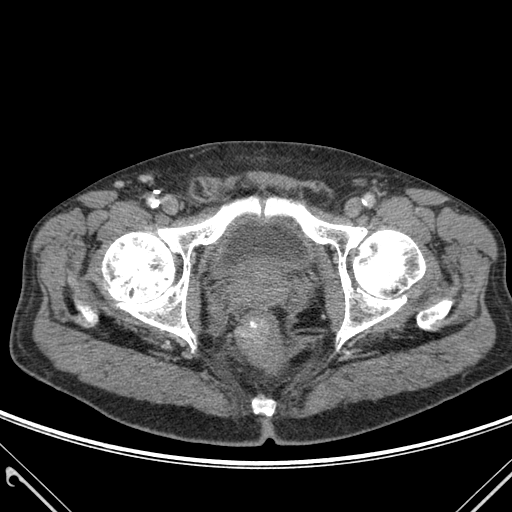 CT

Segmented structures:
- bone: box=[252, 399, 274, 415]; box=[102, 198, 260, 348]; box=[417, 300, 451, 328]; box=[79, 306, 94, 321]; box=[264, 198, 425, 348]